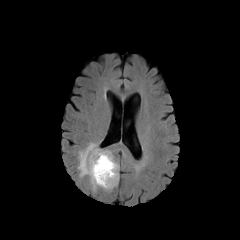
FLAIR MRI.
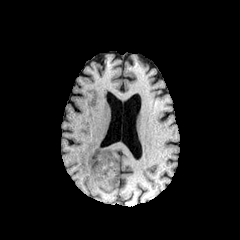
T1-weighted MR.
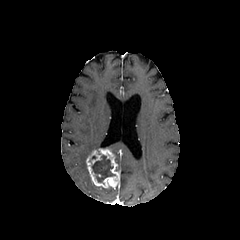
Post-contrast T1-weighted magnetic resonance.
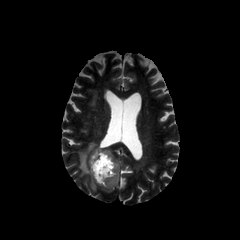
T2-weighted MRI of the same slice.
Brain.
edema:
  - x1=77 y1=142 x2=98 y2=178
non-enhancing_tumor_core:
  - x1=91 y1=155 x2=115 y2=185
enhancing_tumor:
  - x1=86 y1=148 x2=119 y2=188